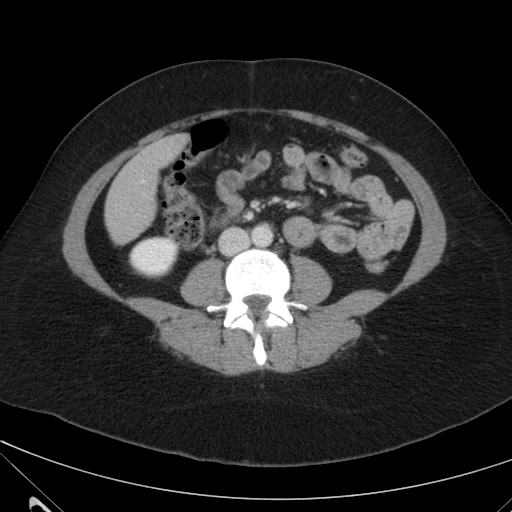

Computed tomography, Liver

<segmentation>
  <kidney>132 239 175 273</kidney>
  <liver>105 134 188 243</liver>
</segmentation>